CT. Abdomen. Slice index 28. 512x512.
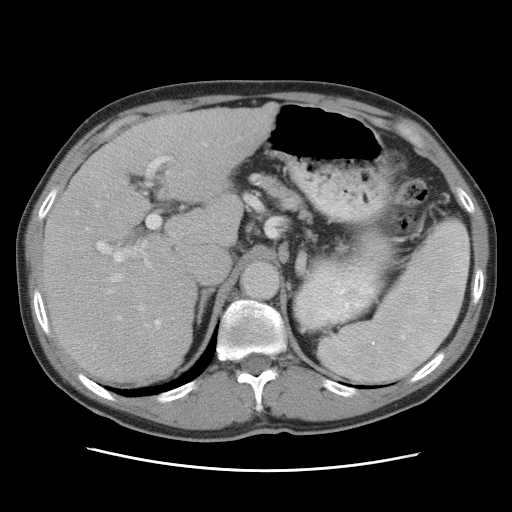

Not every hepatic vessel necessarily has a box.
Hepatic vessel — rect(124, 242, 145, 256); rect(107, 290, 112, 293); rect(115, 253, 121, 260); rect(145, 259, 149, 263); rect(85, 228, 88, 230); rect(203, 143, 206, 145); rect(155, 320, 159, 328); rect(147, 157, 172, 172); rect(96, 204, 99, 206); rect(147, 214, 160, 228); rect(96, 243, 104, 252); rect(110, 274, 120, 281); rect(118, 317, 120, 319).